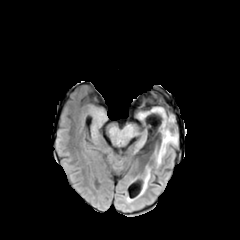
FLAIR MR.
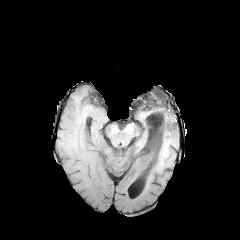
T1-weighted MR of the same slice.
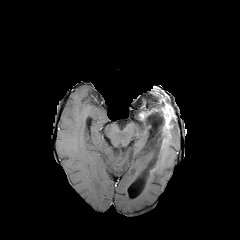
Post-contrast T1-weighted MR.
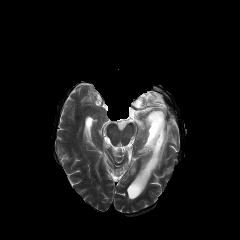
T2-weighted MRI.
Brain, 240x240
Non-enhancing tumor core: box(147, 105, 166, 111); box(151, 111, 164, 145).
Enhancing tumor: box(147, 107, 171, 145).
Edema: box(144, 170, 150, 189); box(153, 118, 177, 165).